Abdomen, Computed tomography
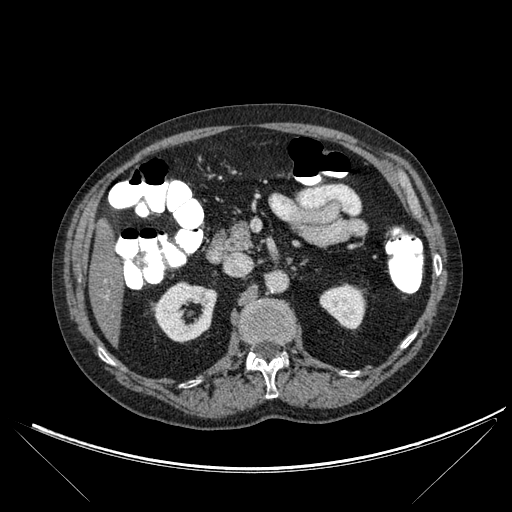
2 kidney regions are located at left=320, top=284, right=364, bottom=328; left=155, top=282, right=216, bottom=341. The liver is bounded by left=89, top=222, right=127, bottom=343. 6 bone regions are located at left=100, top=351, right=114, bottom=364; left=240, top=300, right=294, bottom=344; left=434, top=255, right=441, bottom=274; left=247, top=352, right=287, bottom=398; left=341, top=370, right=358, bottom=377; left=401, top=333, right=415, bottom=347.